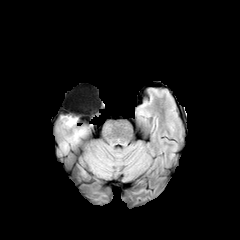
FLAIR MR.
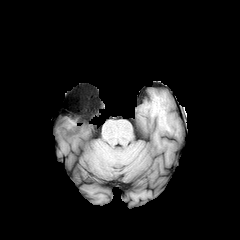
Same slice, T1-weighted magnetic resonance.
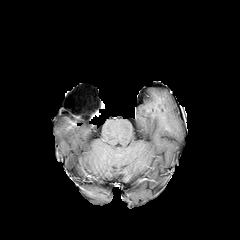
Post-contrast T1-weighted MRI.
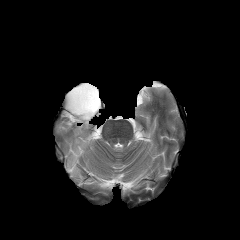
Same slice, T2-weighted MR image.
Head
Edema: bounding box [69, 129, 86, 147], [59, 116, 77, 131].